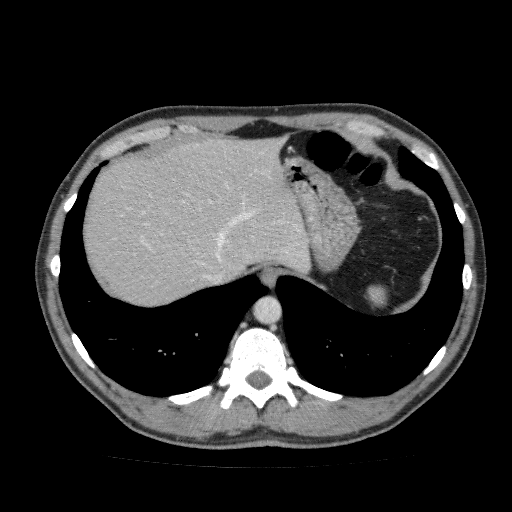

Computed tomography; Liver

The liver is at x1=84 y1=133 x2=311 y2=306.